FLAIR MR.
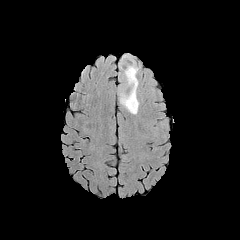
T1-weighted MR.
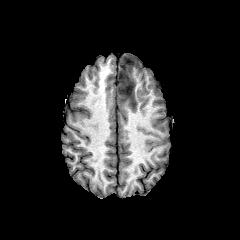
Post-contrast T1-weighted MR image.
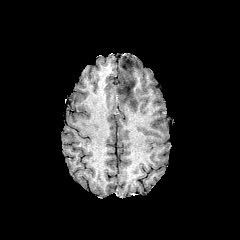
T2-weighted MR.
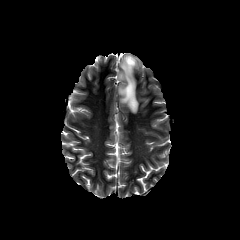
Head
The non-enhancing tumor core is at [118, 56, 135, 107]. 2 edema regions appear at [119, 54, 130, 72], [120, 59, 140, 114].